CT image. Slice 640 of 722. 512x512 px.
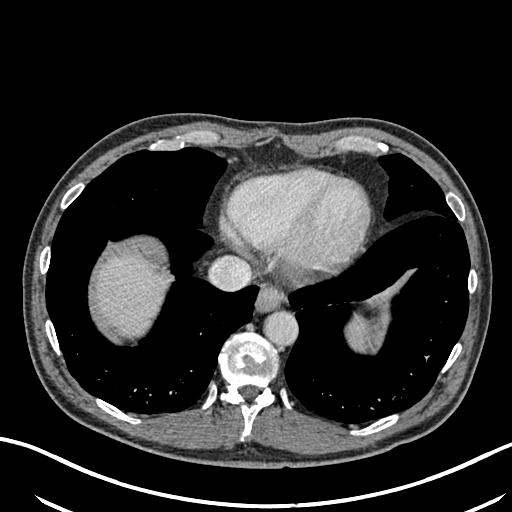 Liver: bounding box l=95, t=253, r=163, b=332.